Computed tomography. Abdomen. Slice 33 of 91.

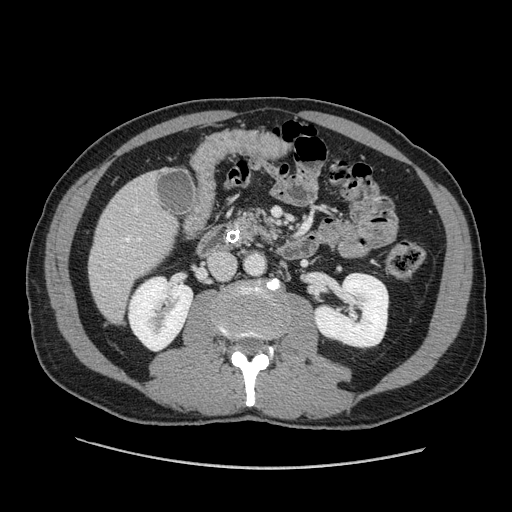

Findings:
* pancreas: bbox=[228, 205, 279, 248]